Abdomen; Slice 267 of 756; CT slice
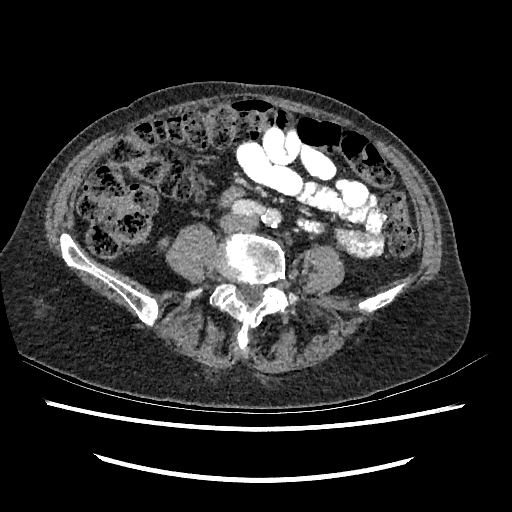
The kidney is located at (left=155, top=234, right=172, bottom=253).